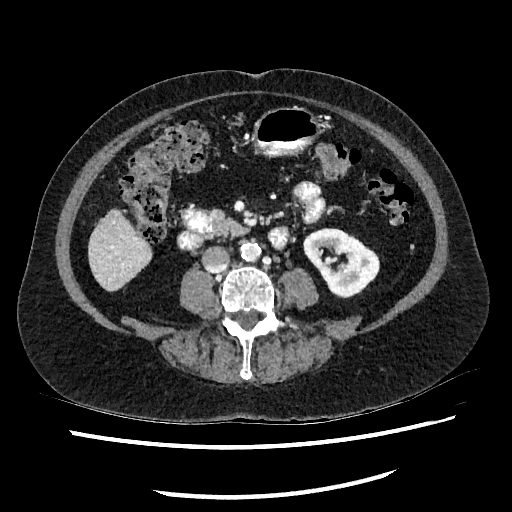 CT image.
The liver is located at (89, 210, 150, 290). The kidney is located at (304, 224, 378, 296).